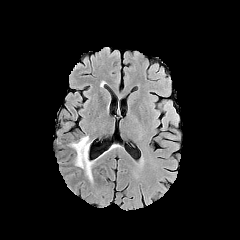
FLAIR magnetic resonance.
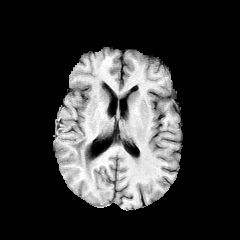
Same slice, T1-weighted MR image.
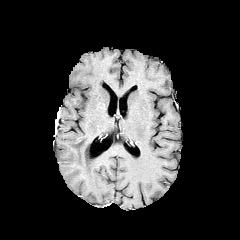
Post-contrast T1-weighted MRI.
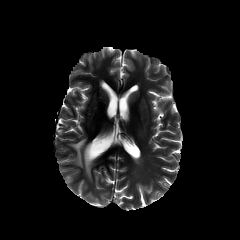
T2-weighted MR.
The edema is located at [x1=68, y1=135, x2=95, y2=181].